Slice index 36 | Computed tomography | Abdomen
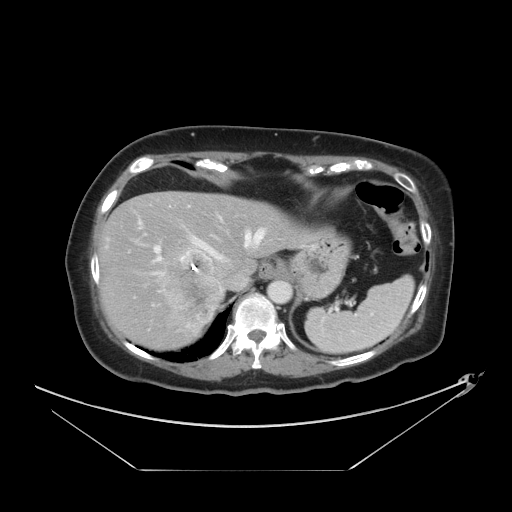
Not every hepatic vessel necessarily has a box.
Liver tumor: bounding box x1=160, y1=247, x2=222, y2=332.
Hepatic vessel: bounding box x1=138, y1=219, x2=142, y2=228; x1=242, y1=281, x2=244, y2=284; x1=153, y1=246, x2=161, y2=262; x1=211, y1=234, x2=214, y2=236; x1=244, y1=228, x2=265, y2=247; x1=192, y1=237, x2=225, y2=260; x1=218, y1=216, x2=221, y2=219; x1=153, y1=272, x2=161, y2=275.